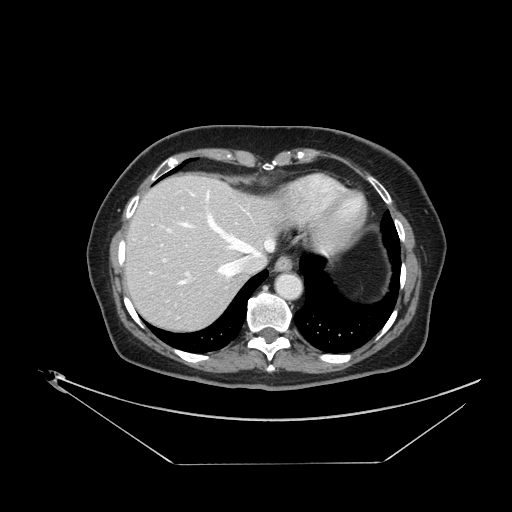

CT image. Abdomen.

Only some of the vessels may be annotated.
8 hepatic vessel regions are bounded by (149, 271, 152, 273), (177, 222, 195, 228), (163, 258, 166, 261), (191, 194, 196, 196), (178, 272, 191, 284), (203, 190, 209, 203), (161, 226, 171, 232), (205, 206, 273, 278).